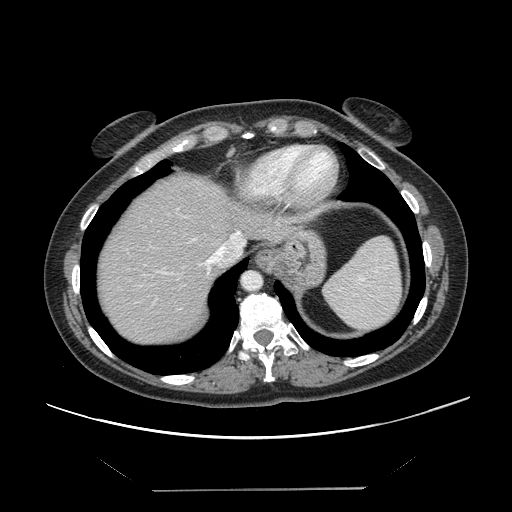

CT image

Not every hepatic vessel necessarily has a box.
3 hepatic vessel regions are located at left=192, top=238, right=195, bottom=240; left=157, top=270, right=176, bottom=277; left=204, top=231, right=243, bottom=275.